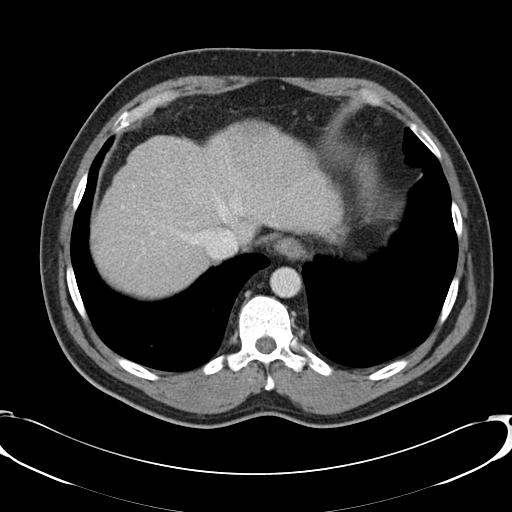
CT scan slice, Abdomen
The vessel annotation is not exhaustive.
hepatic vessel: bbox=[220, 161, 222, 167]; bbox=[178, 180, 179, 182]; bbox=[212, 189, 241, 221]; bbox=[246, 185, 248, 188]; bbox=[232, 224, 233, 225]; bbox=[162, 170, 163, 171]; bbox=[176, 230, 236, 256]; bbox=[161, 202, 165, 207]; bbox=[150, 231, 154, 234]